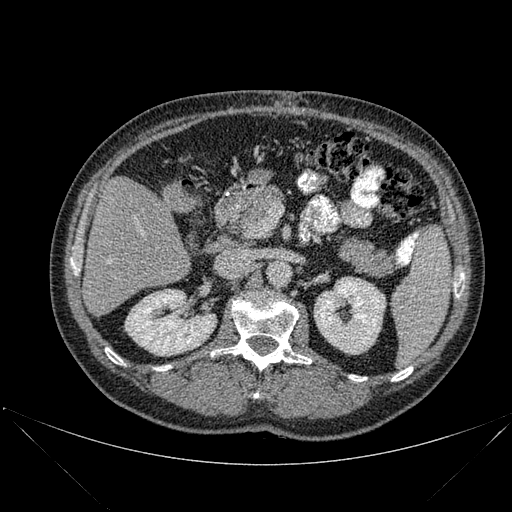

CT

Segmented structures:
* kidney: l=314, t=277, r=385, b=354; l=125, t=289, r=216, b=355
* bone: l=391, t=367, r=412, b=380; l=71, t=258, r=79, b=274; l=229, t=294, r=311, b=370; l=155, t=365, r=170, b=370; l=349, t=375, r=366, b=381; l=105, t=348, r=124, b=364; l=454, t=273, r=463, b=297
* liver: l=83, t=176, r=190, b=314; l=163, t=186, r=190, b=213